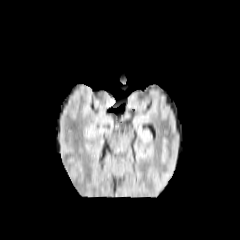
FLAIR magnetic resonance.
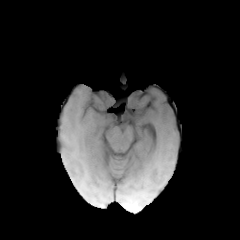
T1-weighted magnetic resonance of the same slice.
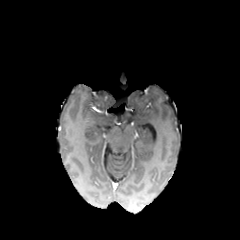
Post-contrast T1-weighted MR.
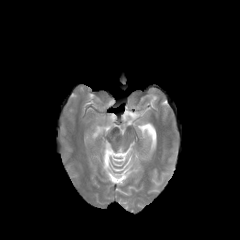
T2-weighted MR of the same slice.
240x240 px
<segmentation>
  <non-enhancing_tumor_core><bbox>93, 91, 112, 108</bbox></non-enhancing_tumor_core>
</segmentation>